Head | 240x240 | Field of view 240x240 mm
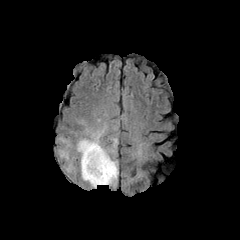
FLAIR MR image.
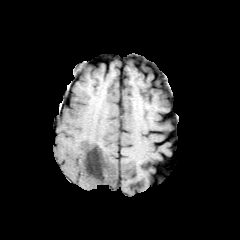
T1-weighted magnetic resonance.
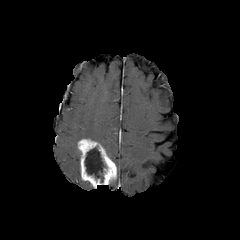
Post-contrast T1-weighted magnetic resonance.
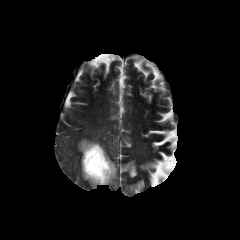
T2-weighted MR image of the same slice.
Enhancing tumor: 78 139 116 187.
Non-enhancing tumor core: 84 147 107 182.
Edema: 56 110 119 188.